FLAIR MRI.
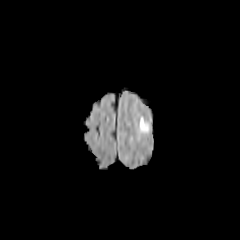
T1-weighted MR.
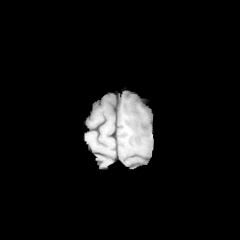
Post-contrast T1-weighted MR image.
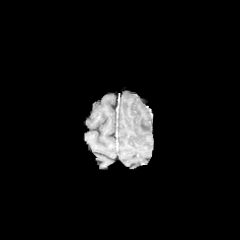
T2-weighted MR image.
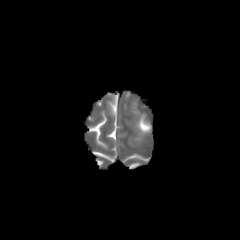
edema:
  - (139,116,151,131)